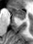
33x44 px, MR, Hippocampus
Annotated regions:
- posterior hippocampus: l=18, t=18, r=24, b=19
- anterior hippocampus: l=9, t=5, r=25, b=17